Brain; 240x240
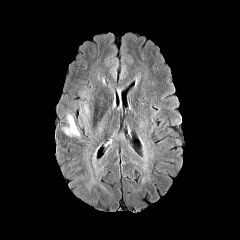
FLAIR MRI.
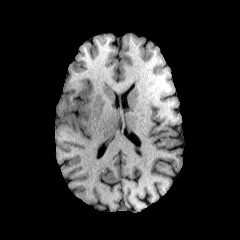
Same slice, T1-weighted MR.
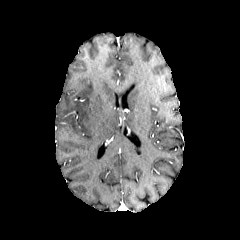
Same slice, post-contrast T1-weighted MR image.
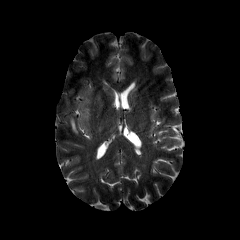
T2-weighted magnetic resonance.
edema: 62,114,80,137